Slice 476/846; CT slice

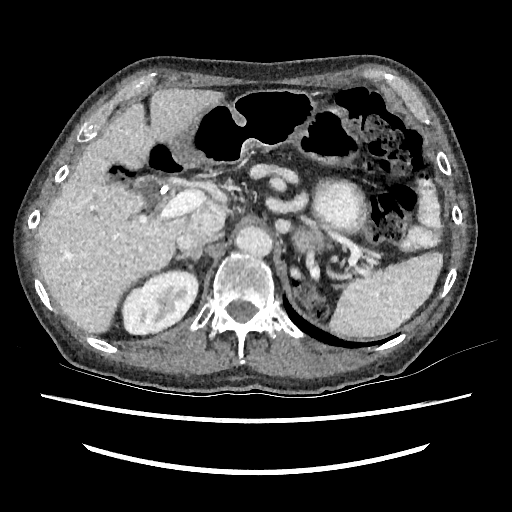
Liver — [x1=38, y1=89, x2=221, y2=332].
Kidney — [x1=123, y1=272, x2=197, y2=334].